Image width 240 mm. Head.
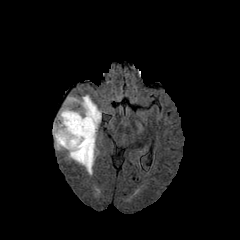
FLAIR MR image.
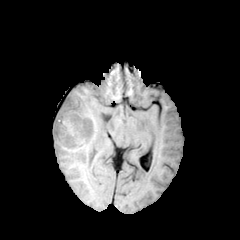
T1-weighted MRI.
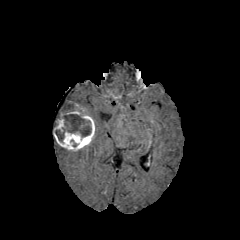
Same slice, post-contrast T1-weighted MR image.
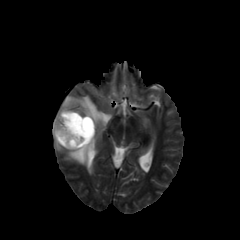
Same slice, T2-weighted magnetic resonance.
Edema at 54 94 102 175.
Enhancing tumor at 53 103 94 150.
Non-enhancing tumor core at 55 100 91 143.